Abdomen, Slice index 11, Image size 512x512, CT image 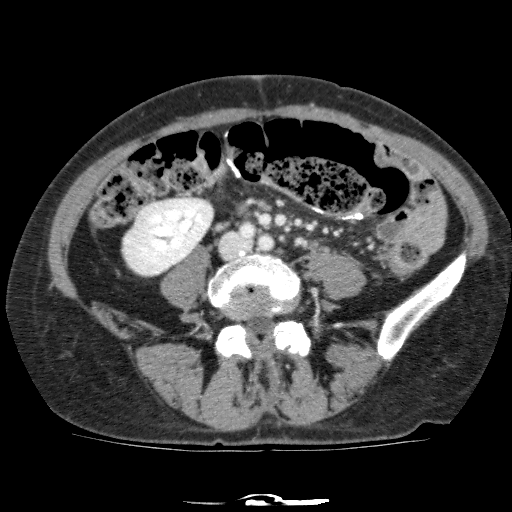

The kidney appears at [x1=123, y1=199, x2=212, y2=274].